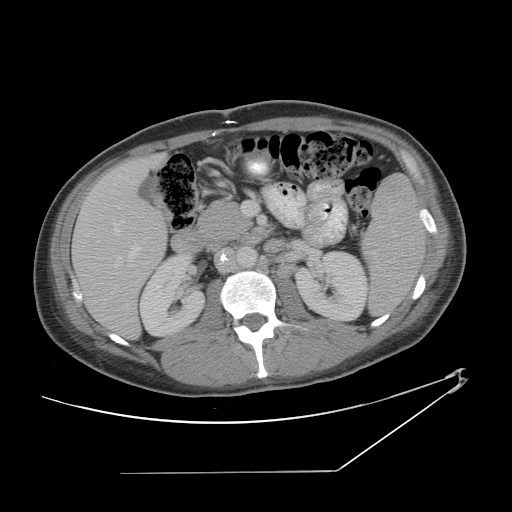

Abdomen. Image size 512x512. Computed tomography.

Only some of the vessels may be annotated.
Hepatic vessel = box=[129, 244, 139, 265]; box=[109, 257, 121, 266]; box=[115, 230, 119, 233].